Abdomen. CT. Slice 452/685. 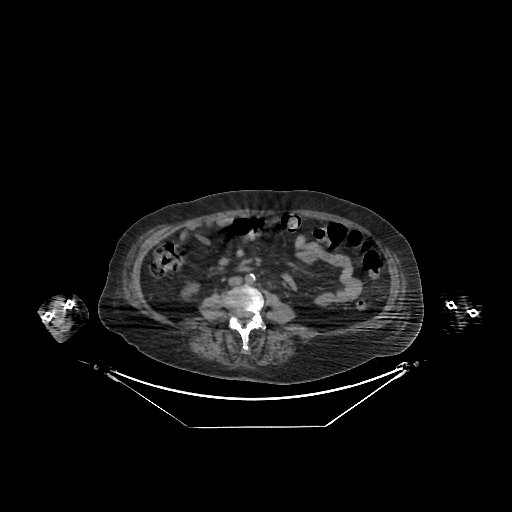 Kidney: l=181, t=283, r=199, b=299.